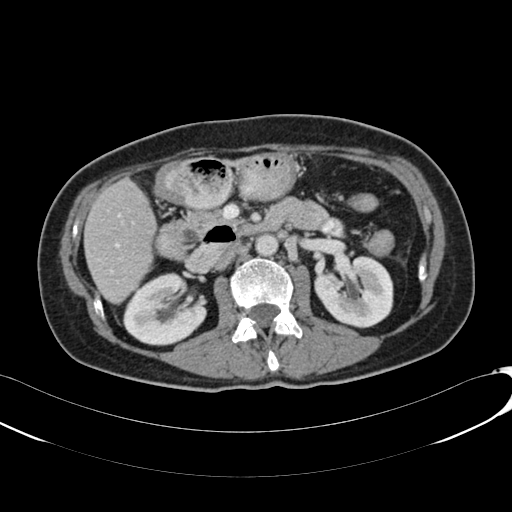 CT

<segmentation>
  <liver>box(83, 180, 154, 302); box(223, 157, 248, 165)</liver>
  <kidney>box(124, 275, 205, 344); box(315, 257, 392, 326)</kidney>
</segmentation>